FLAIR MR image.
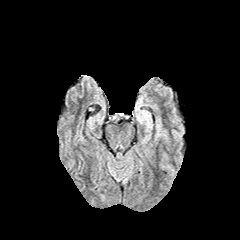
T1-weighted MRI.
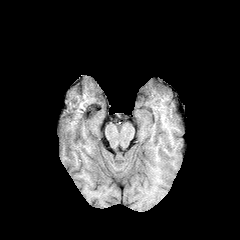
Post-contrast T1-weighted magnetic resonance.
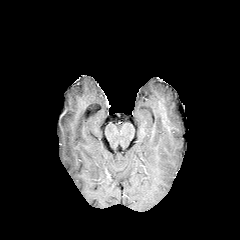
T2-weighted MR.
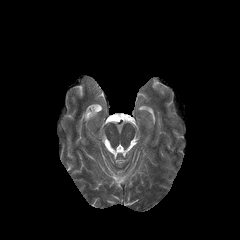
edema: <bbox>141, 110, 150, 118</bbox>